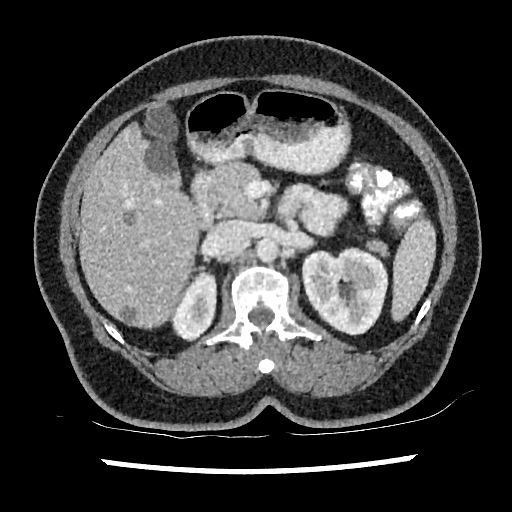
Computed tomography. Abdomen. 3 liver lesion regions appear at 145 141 176 173, 123 306 136 319, 122 211 134 224. 2 kidney regions are bounded by 173 275 215 338, 298 249 386 333. The liver is bounded by 79 124 196 325.